FLAIR MR image.
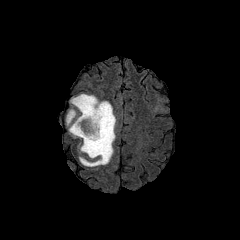
T1-weighted MR image.
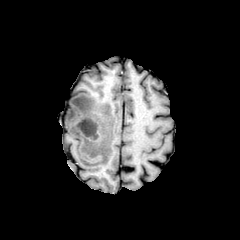
Post-contrast T1-weighted MRI.
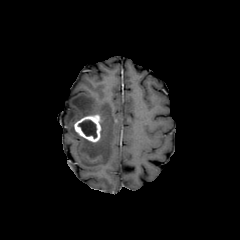
T2-weighted magnetic resonance.
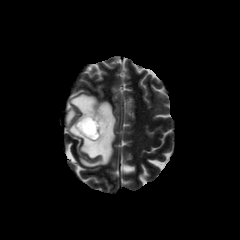
Head
edema:
  - bbox=[66, 94, 116, 167]
non-enhancing_tumor_core:
  - bbox=[86, 114, 104, 144]
  - bbox=[79, 120, 96, 137]
enhancing_tumor:
  - bbox=[74, 114, 101, 141]